Chest. CT scan slice. 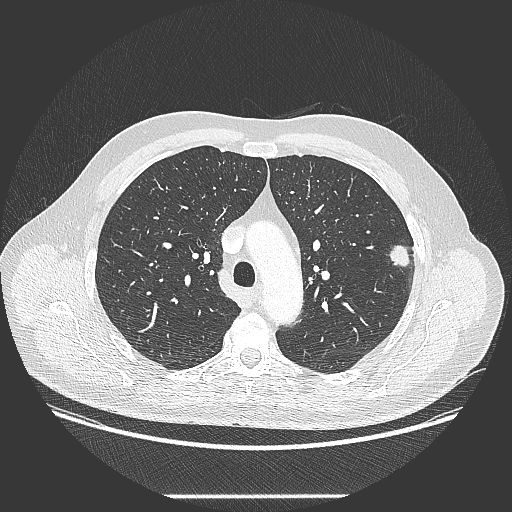

lung_tumor:
  - 384:243:412:268